Image width 411 mm; CT scan slice
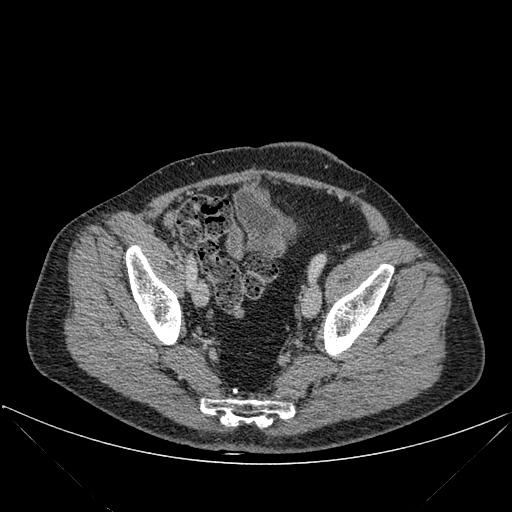
bone:
  - (left=200, top=399, right=294, bottom=427)
  - (left=324, top=264, right=393, bottom=355)
  - (left=126, top=245, right=180, bottom=344)